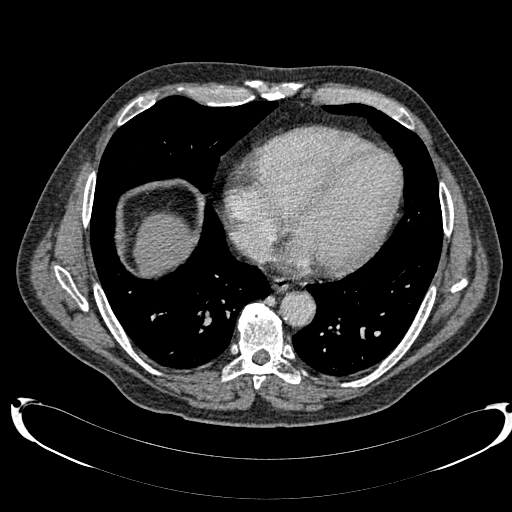 CT slice
Liver = <box>133,214,192,275</box>.